Slice 109 of 896; CT slice; Image width 437 mm; Lower abdomen

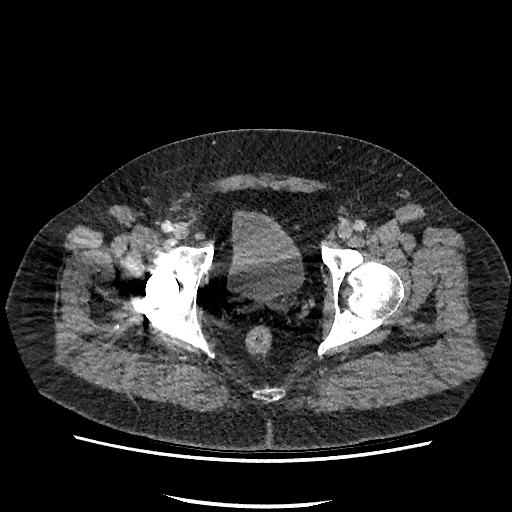
Urinary bladder: bounding box (x1=228, y1=210, x2=304, y2=304).